Hippocampus | MRI
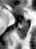
{"anterior_hippocampus": ["(left=21, top=21, right=27, bottom=22)"], "posterior_hippocampus": ["(left=17, top=23, right=28, bottom=39)"]}